Slice 483 of 836; CT scan slice
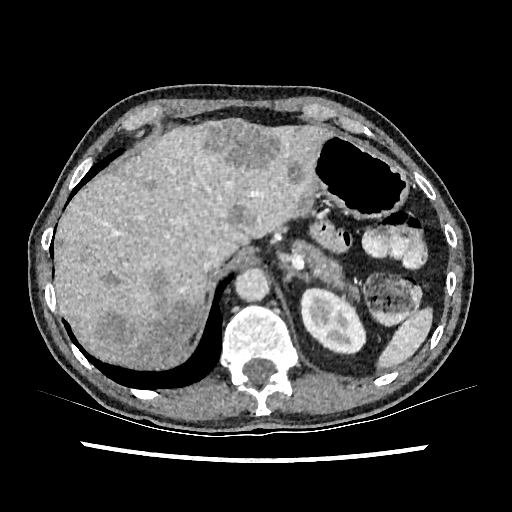
Kidney: l=302, t=289, r=364, b=352.
Liver: l=58, t=125, r=332, b=366.
Hepatic lesion: l=99, t=270, r=122, b=287; l=287, t=161, r=304, b=183; l=204, t=121, r=280, b=169; l=298, t=186, r=309, b=208; l=229, t=205, r=254, b=226; l=142, t=180, r=156, b=190; l=94, t=272, r=201, b=366.